Image width 240 mm | Slice 89 of 155 | 240x240
FLAIR MRI.
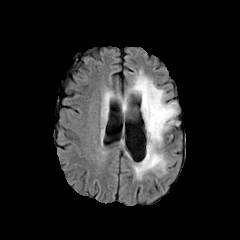
T1-weighted MR.
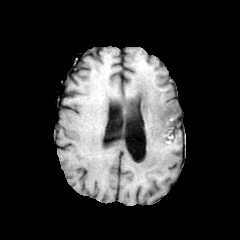
Post-contrast T1-weighted magnetic resonance.
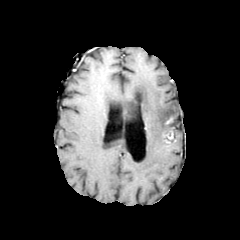
T2-weighted magnetic resonance.
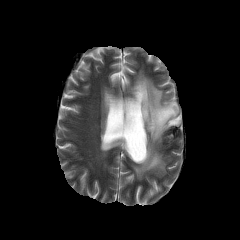
3 edema regions are located at rect(128, 72, 179, 179); rect(103, 93, 112, 108); rect(118, 96, 128, 111). The non-enhancing tumor core is located at rect(162, 108, 173, 116).